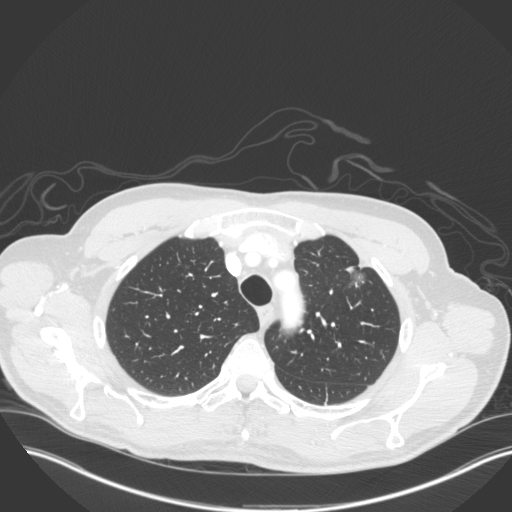
Chest, CT
Lung tumor: bounding box [x1=343, y1=266, x2=367, y2=288].